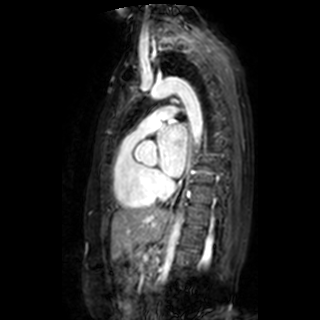
Magnetic resonance
Left atrium: bounding box x1=158 y1=125 x2=186 y2=176.